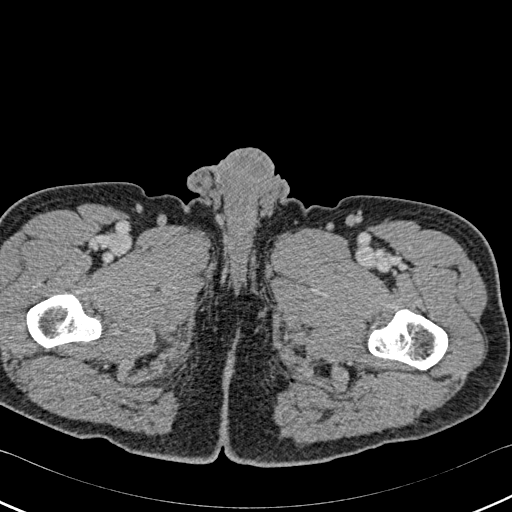
CT slice.

Bone = x1=27, y1=294, x2=100, y2=347; x1=369, y1=310, x2=447, y2=369.